Abdomen | CT slice 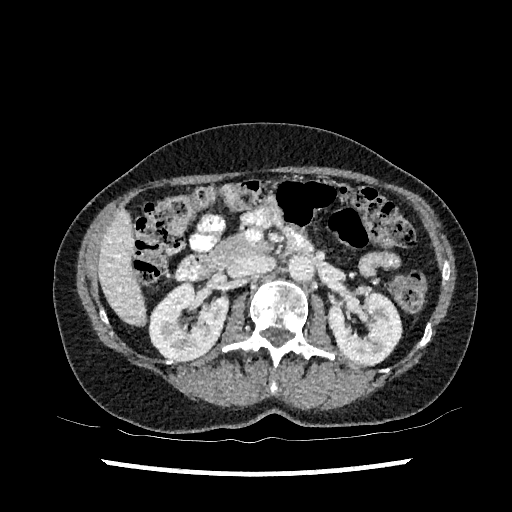
The liver is located at (99,211,145,325). 2 kidney regions are bounded by (329,294,401,364), (150,284,227,360).